Image size 512x512 | CT image 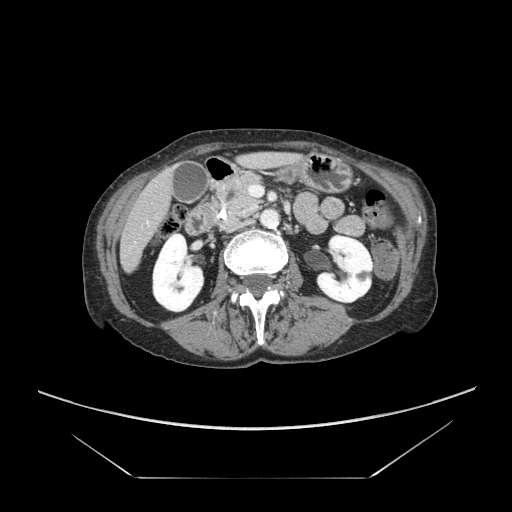 pancreas:
  - [212,172,266,230]
pancreatic_tumor:
  - [208,205,215,224]